Abdomen | CT image | Slice index 8
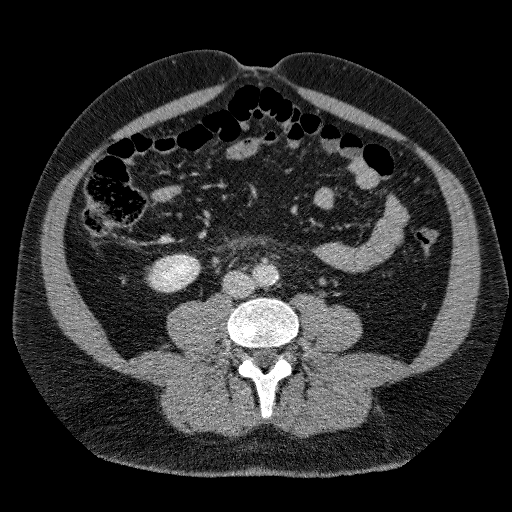 kidney:
  - 151:255:198:290